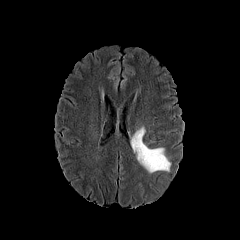
FLAIR MR image.
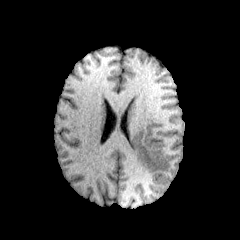
T1-weighted magnetic resonance.
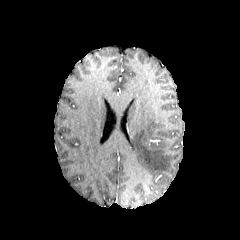
Post-contrast T1-weighted magnetic resonance.
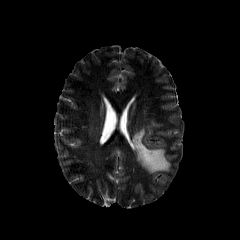
Same slice, T2-weighted MR image.
<segmentation>
  <edema><box>130,128,170,172</box></edema>
</segmentation>